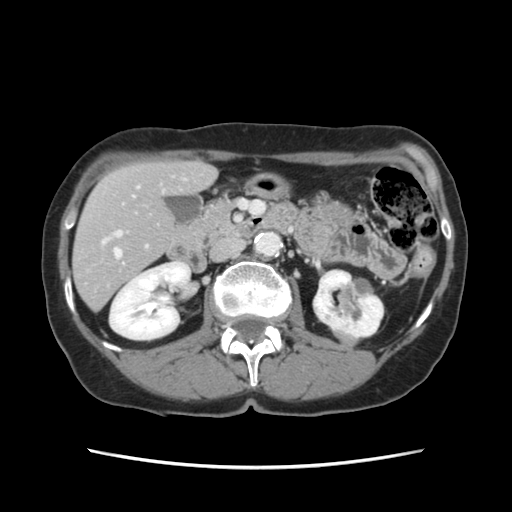
CT scan slice
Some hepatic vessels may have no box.
Hepatic vessel: <bbox>101, 239, 108, 244</bbox>, <bbox>137, 186, 138, 188</bbox>, <bbox>114, 249, 120, 257</bbox>, <bbox>113, 231, 121, 236</bbox>.